Head | Image size 240x240
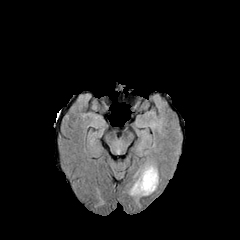
FLAIR MRI.
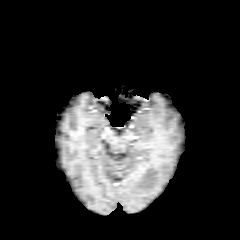
T1-weighted MR image.
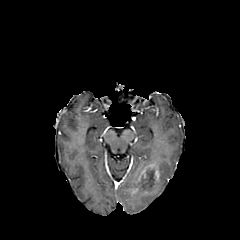
Post-contrast T1-weighted magnetic resonance.
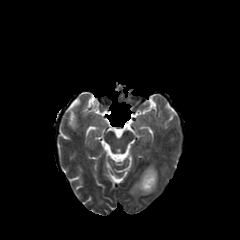
Same slice, T2-weighted MR.
edema: box(129, 164, 158, 196) | non-enhancing tumor core: box(146, 172, 154, 186)